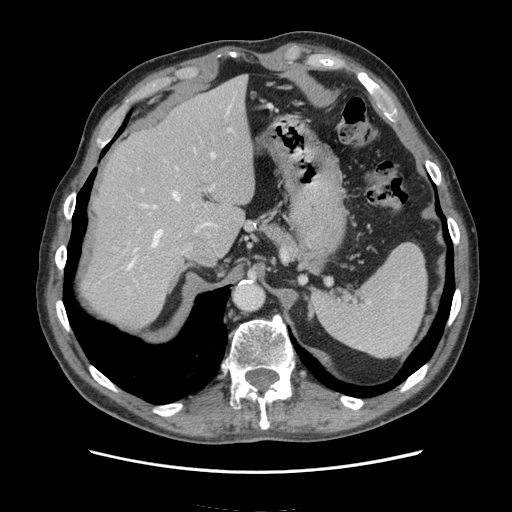 CT slice
The spleen is located at left=313, top=245, right=426, bottom=356.